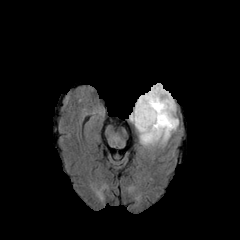
FLAIR MR.
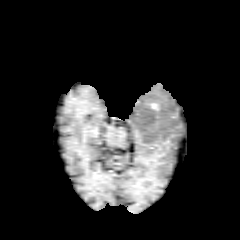
T1-weighted MR image.
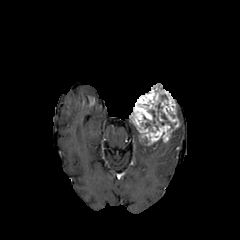
Post-contrast T1-weighted magnetic resonance of the same slice.
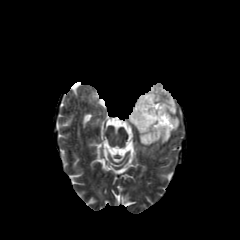
T2-weighted MR.
Brain, 240x240
Edema: bounding box [x1=136, y1=128, x2=168, y2=148].
Enhancing tumor: bounding box [x1=131, y1=84, x2=178, y2=144].
Non-enhancing tumor core: bounding box [x1=145, y1=102, x2=169, y2=131].